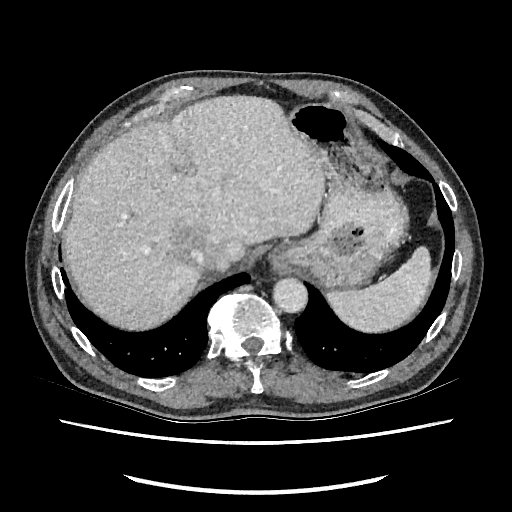 Liver. CT. liver:
  - <bbox>66, 97, 325, 326</bbox>
liver_lesion:
  - <bbox>173, 153, 196, 174</bbox>
  - <bbox>171, 227, 209, 267</bbox>